Slice 181 of 407. Computed tomography. Liver.

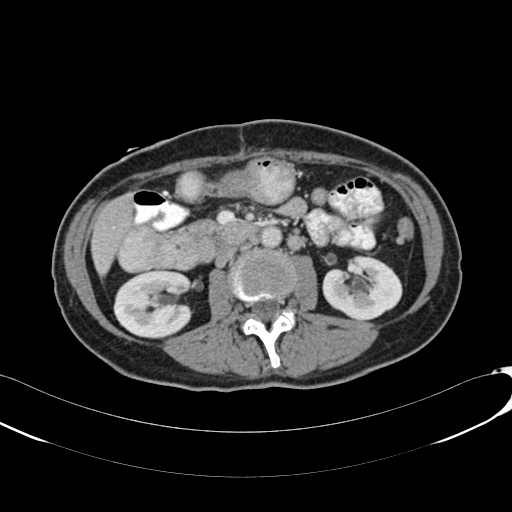
Liver at (x1=91, y1=192, x2=132, y2=273).
Kidney at (x1=323, y1=257, x2=401, y2=319), (x1=115, y1=271, x2=189, y2=336).